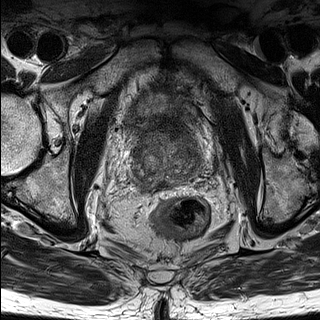
T2-weighted MR image.
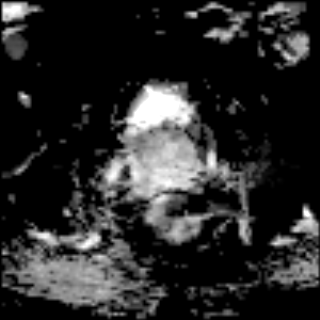
ADC MR.
prostate_transition_zone:
  - [131,131,205,182]